Computed tomography
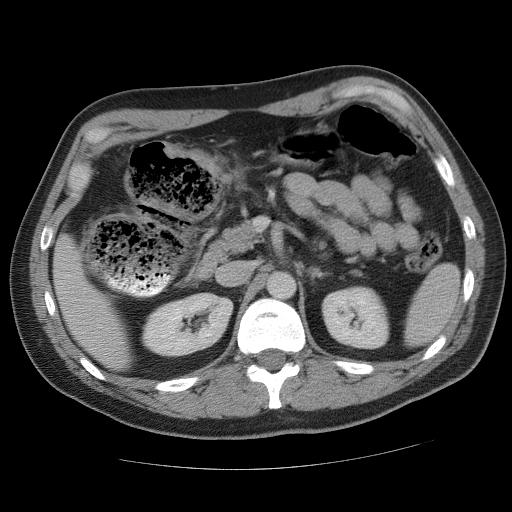

spleen: <bbox>406, 264, 459, 345</bbox>